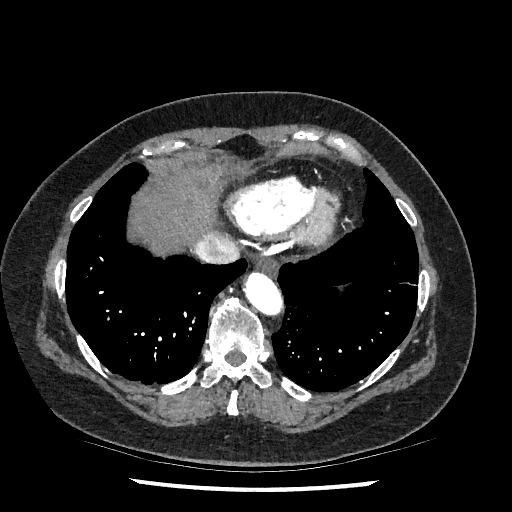 Abdomen; CT image

{"liver": ["<bbox>134, 164, 223, 245</bbox>"]}